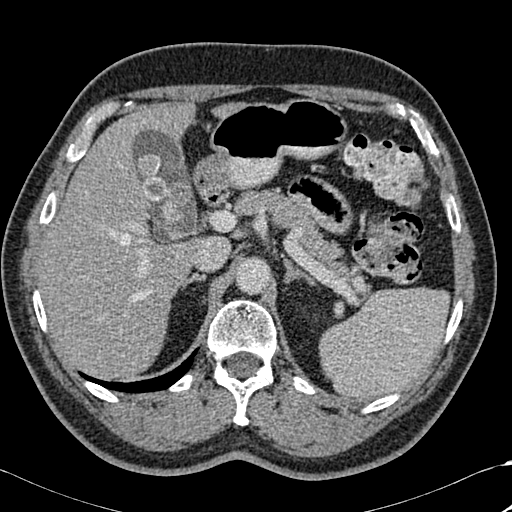 CT slice.
Liver = (x1=39, y1=106, x2=194, y2=380).
Lung = (x1=79, y1=348, x2=197, y2=392).
Bone = (x1=68, y1=117, x2=95, y2=160), (x1=446, y1=197, x2=460, y2=231), (x1=33, y1=291, x2=46, y2=330), (x1=170, y1=375, x2=192, y2=391), (x1=294, y1=377, x2=314, y2=393), (x1=446, y1=301, x2=462, y2=341), (x1=86, y1=382, x2=117, y2=401), (x1=363, y1=395, x2=397, y2=412), (x1=208, y1=300, x2=276, y2=425), (x1=40, y1=193, x2=55, y2=223).